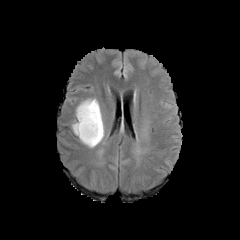
FLAIR magnetic resonance.
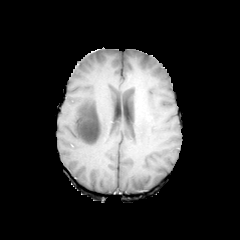
T1-weighted MR image.
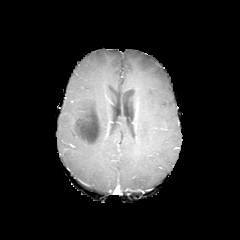
Post-contrast T1-weighted MR.
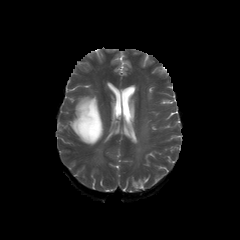
T2-weighted MR image.
240x240.
Non-enhancing tumor core: 78,107,101,141.
Edema: 69,95,107,148.